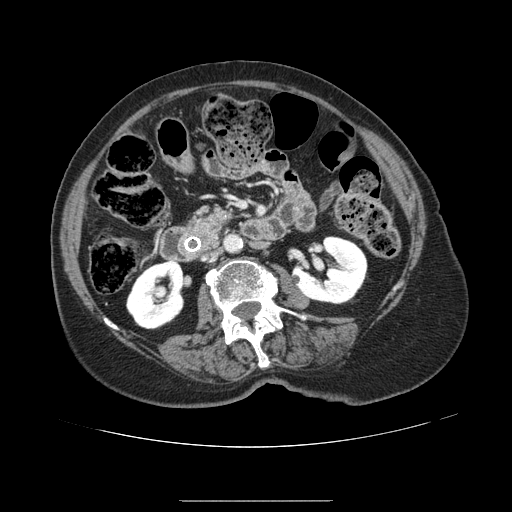

CT; Abdomen
Findings:
• pancreatic tumor: rect(198, 231, 211, 244)
• pancreas: rect(179, 206, 233, 258)